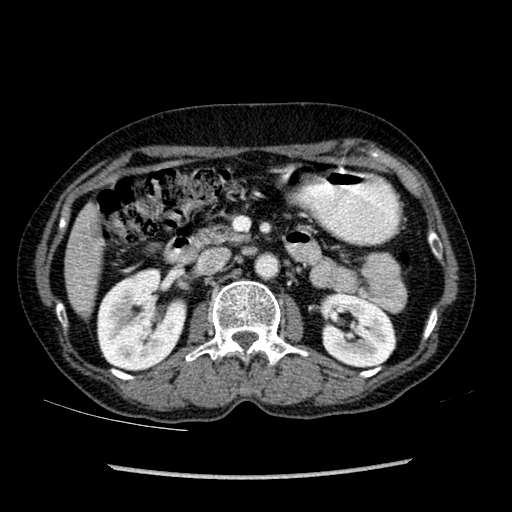 CT scan slice

Segmented structures:
* kidney: (98,270,184,369), (321,295,394,365)
* liver: (65,210,100,312)